CT scan slice | 512x512
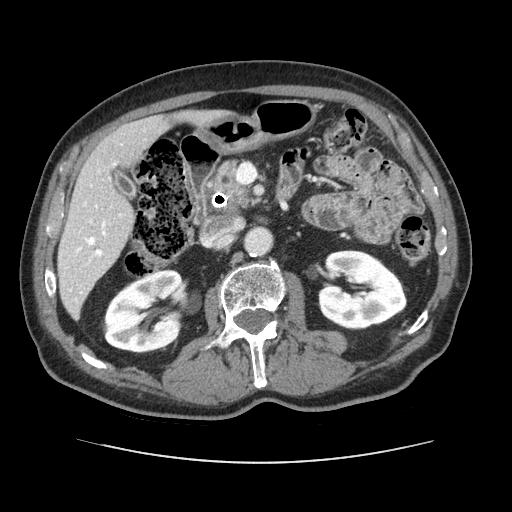
pancreas: <box>216,161,239,197</box> | pancreatic tumor: <box>227,183,246,204</box>